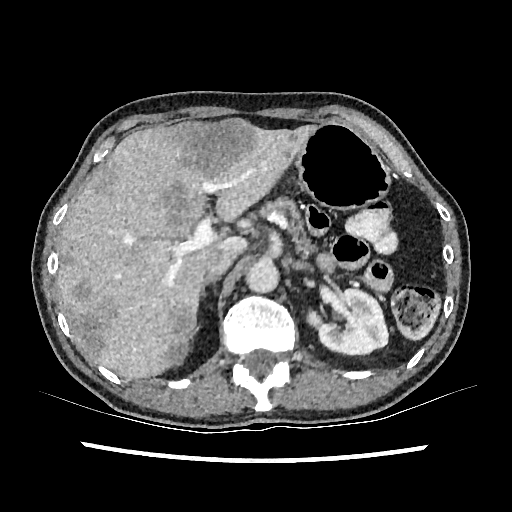 Liver | CT scan slice

Annotated regions:
* liver: bbox(58, 127, 312, 377)
* liver lesion: bbox(60, 254, 74, 266); bbox(170, 120, 256, 177); bbox(73, 307, 112, 345); bbox(72, 278, 91, 301); bbox(288, 129, 298, 141); bbox(160, 181, 189, 223); bbox(167, 309, 193, 361)
* kidney: bbox(318, 288, 392, 358); bbox(310, 313, 319, 324)